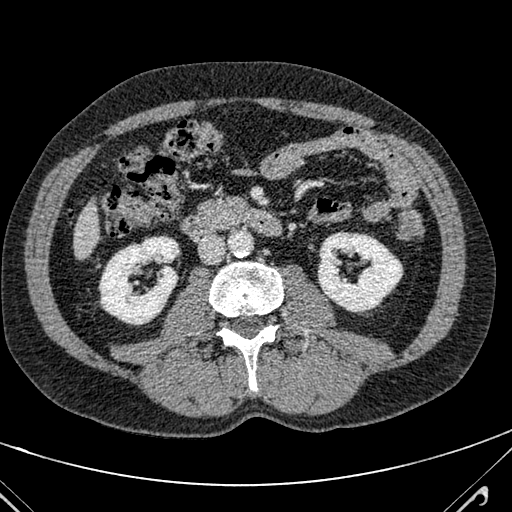 CT scan slice; 512x512

The liver is bounded by (74,202,98,256).